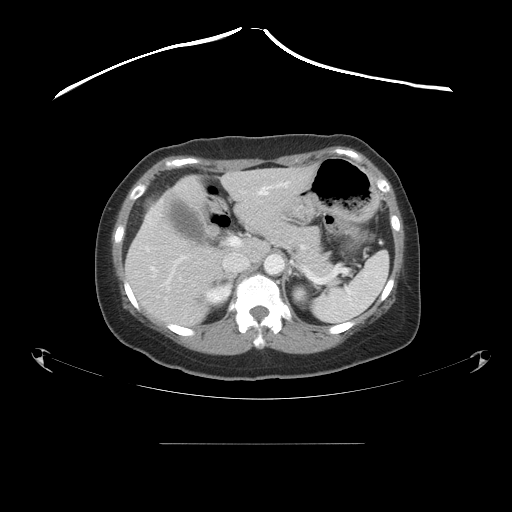
CT; 512x512
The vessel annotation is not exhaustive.
{"liver_tumor": ["x1=147, y1=201, x2=161, y2=217"], "hepatic_vessel": ["x1=157, y1=296, x2=158, y2=297", "x1=150, y1=267, x2=156, y2=278", "x1=223, y1=253, x2=247, y2=270", "x1=146, y1=247, x2=148, y2=251", "x1=229, y1=238, x2=239, y2=246", "x1=162, y1=255, x2=185, y2=291", "x1=240, y1=191, x2=243, y2=192", "x1=259, y1=182, x2=288, y2=194", "x1=165, y1=298, x2=167, y2=303"]}